Liver. CT image. Field of view 360x360 mm. 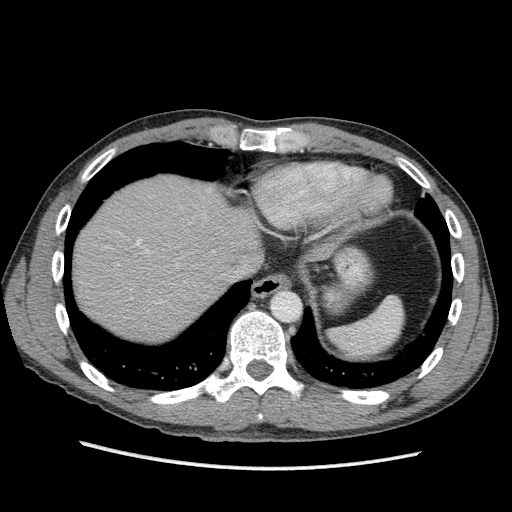

Liver: bounding box 306,234,345,261; 72,174,269,343.